FLAIR MRI.
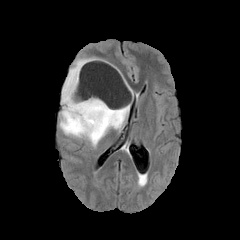
T1-weighted MRI.
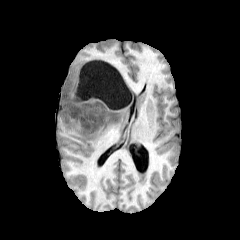
Post-contrast T1-weighted MR.
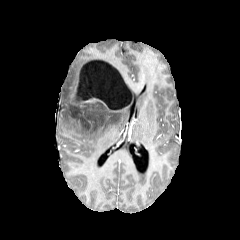
T2-weighted MRI.
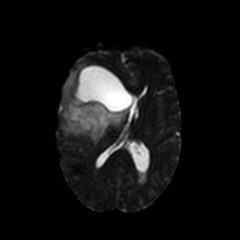
Head
2 non-enhancing tumor core regions are bounded by (left=67, top=106, right=99, bottom=129), (left=76, top=72, right=127, bottom=121). The edema is at (left=59, top=57, right=131, bottom=146).